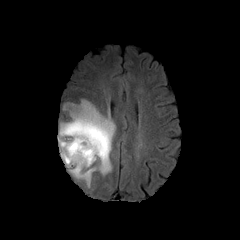
FLAIR MR.
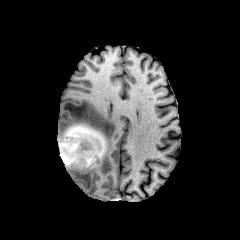
T1-weighted MR of the same slice.
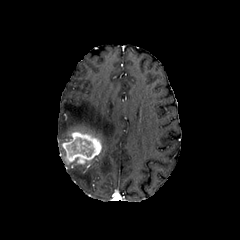
Post-contrast T1-weighted magnetic resonance.
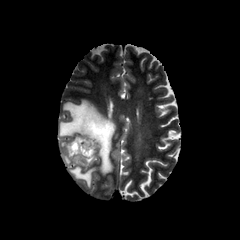
Same slice, T2-weighted MR image.
2 edema regions are located at {"x1": 70, "y1": 166, "x2": 96, "y2": 187}, {"x1": 59, "y1": 99, "x2": 115, "y2": 175}. 4 non-enhancing tumor core regions are bounded by {"x1": 65, "y1": 137, "x2": 94, "y2": 157}, {"x1": 73, "y1": 156, "x2": 96, "y2": 166}, {"x1": 61, "y1": 148, "x2": 72, "y2": 163}, {"x1": 66, "y1": 125, "x2": 107, "y2": 159}. The enhancing tumor is at {"x1": 67, "y1": 132, "x2": 101, "y2": 161}.